Image width 458 mm. CT. Abdomen. Image size 512x512. Slice 52 of 117.

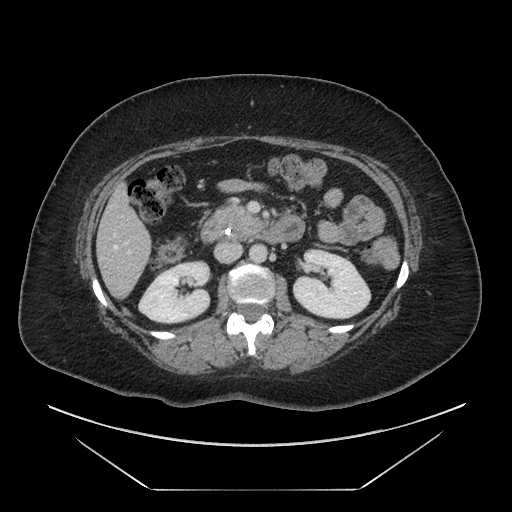 Pancreas: bounding box 225, 205, 259, 238.
Pancreatic tumor: bounding box 233, 223, 240, 233.